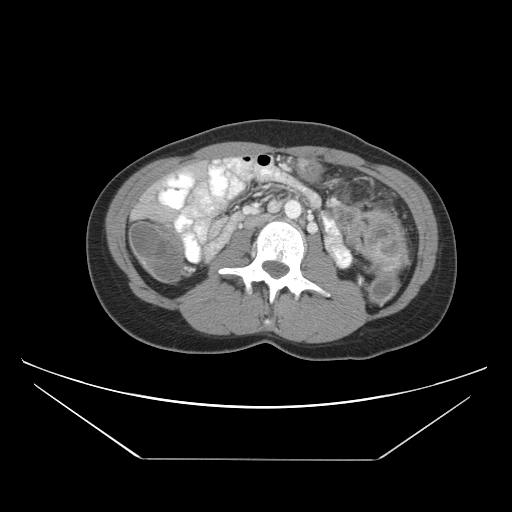
CT scan slice. Segmented structures:
* colon tumor: [362, 210, 409, 275]